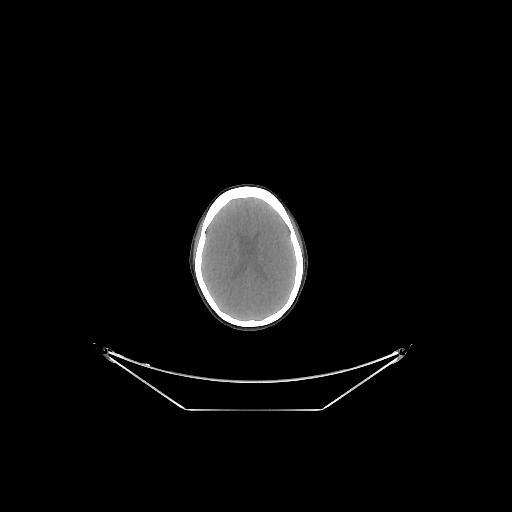

Head. CT slice.

Brain — region(201, 197, 296, 320).